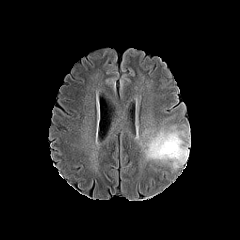
FLAIR MR image.
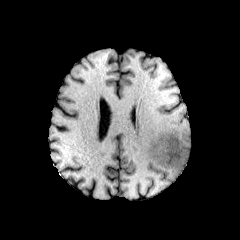
T1-weighted MRI.
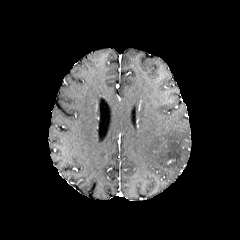
Post-contrast T1-weighted MR.
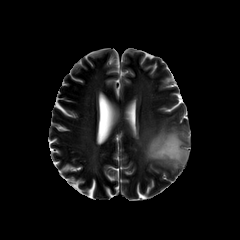
T2-weighted MR image.
240x240 px
edema:
  - 146:132:189:167